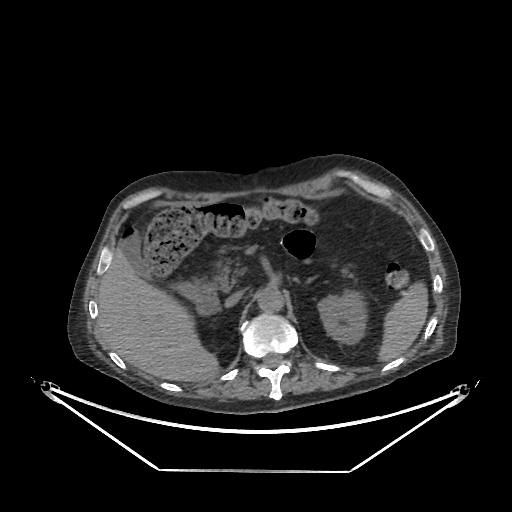 Computed tomography.

Segmented structures:
• liver: [94,247,218,381]
• kidney: [318,290,367,344]